Slice 51 of 105 | Image width 399 mm | Computed tomography | 512x512

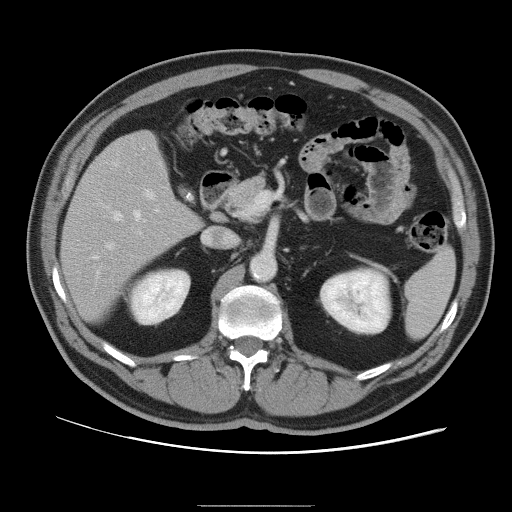
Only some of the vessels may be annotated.
9 hepatic vessel regions are located at 144,189,155,199; 113,212,122,220; 155,209,158,211; 96,270,99,280; 137,230,141,234; 105,243,114,248; 133,210,145,221; 92,255,98,258; 112,161,118,166.